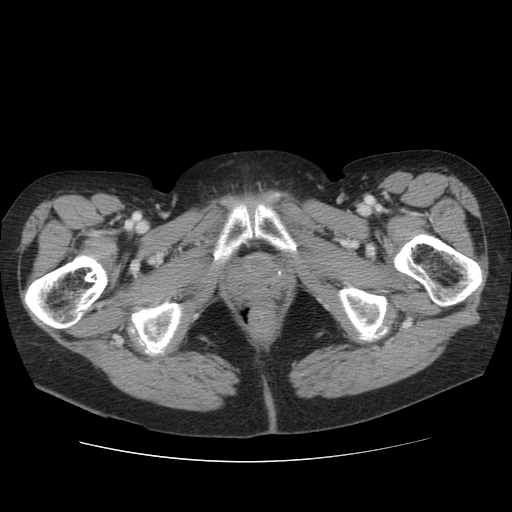
CT image

<segmentation>
  <bone><box>25,251,108,328</box>, <box>389,229,481,306</box>, <box>315,268,388,339</box>, <box>129,284,196,353</box>, <box>198,192,315,296</box></bone>
</segmentation>